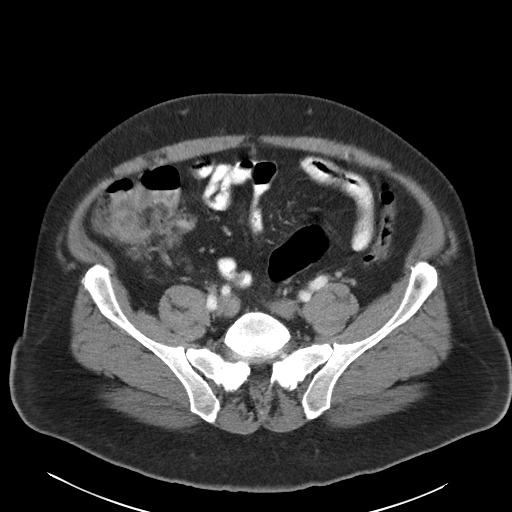 CT slice
Findings:
- colon tumor: x1=107, y1=185, x2=151, y2=241